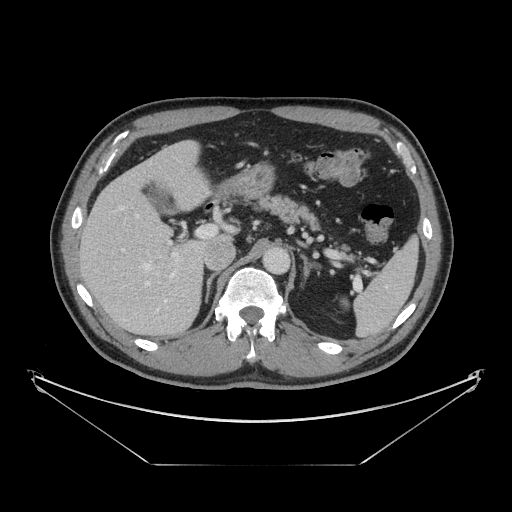

Abdomen; Computed tomography

Annotated regions:
• pancreas: x1=255, y1=194, x2=321, y2=229; x1=337, y1=240, x2=350, y2=256